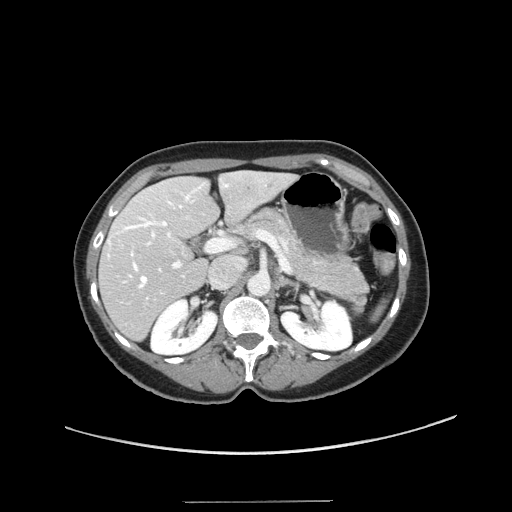 Abdomen, CT slice

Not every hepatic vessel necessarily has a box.
[15/17] hepatic vessel: 173, 261, 180, 267; 179, 205, 181, 207; 152, 232, 154, 236; 108, 240, 109, 244; 122, 218, 150, 231; 168, 232, 170, 236; 209, 240, 227, 250; 140, 276, 146, 286; 159, 221, 166, 224; 134, 264, 137, 268; 169, 201, 171, 203; 186, 194, 189, 200; 192, 182, 206, 191; 131, 251, 133, 254; 148, 242, 150, 243